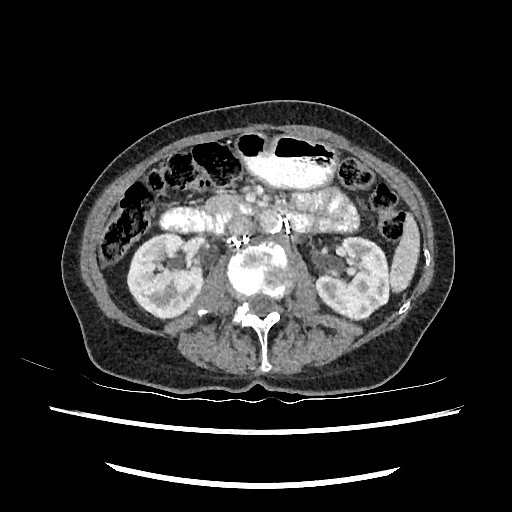 CT image, 512x512 px
<segmentation>
  <kidney>{"x1": 128, "y1": 234, "x2": 202, "y2": 317}, {"x1": 316, "y1": 238, "x2": 388, "y2": 318}</kidney>
</segmentation>